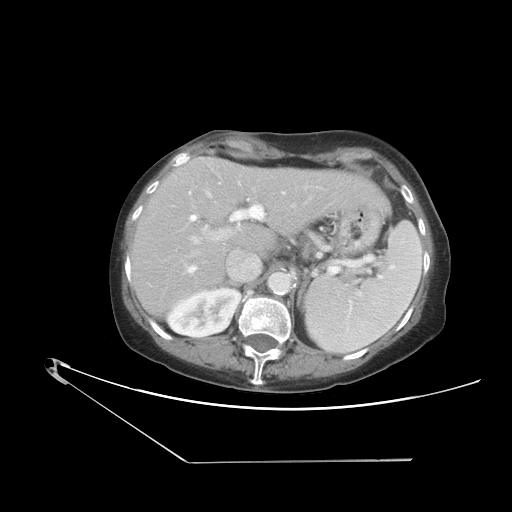
Computed tomography, Image size 512x512
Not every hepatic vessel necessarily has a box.
<segmentation>
  <hepatic_vessel>190:233:219:244, 282:191:284:194, 207:192:211:196, 238:183:240:185, 190:251:199:256, 247:198:249:200, 190:215:196:221, 203:226:207:229, 230:204:265:230, 291:204:294:206, 185:265:196:273</hepatic_vessel>
</segmentation>